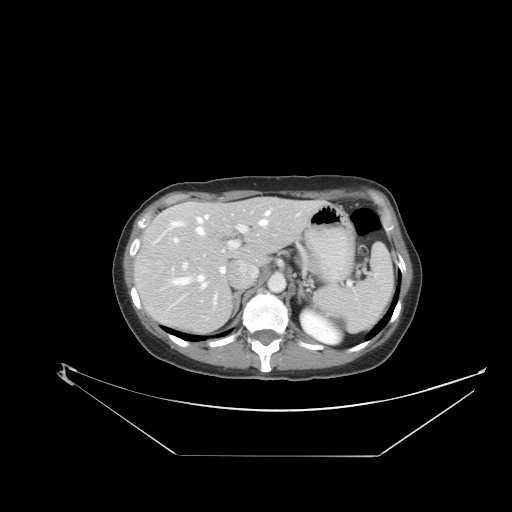
Computed tomography.

The pancreas is bounded by x1=305 y1=254 x2=317 y2=267.